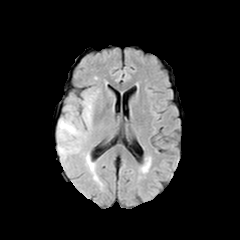
FLAIR MRI.
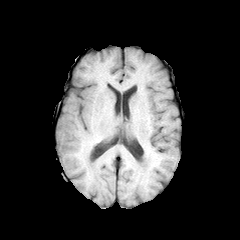
T1-weighted MRI.
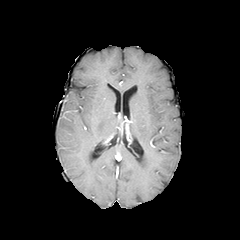
Post-contrast T1-weighted MR image.
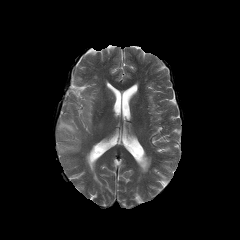
Same slice, T2-weighted MR image.
240x240 px | Head
Edema = 57:105:86:158, 82:93:95:130.